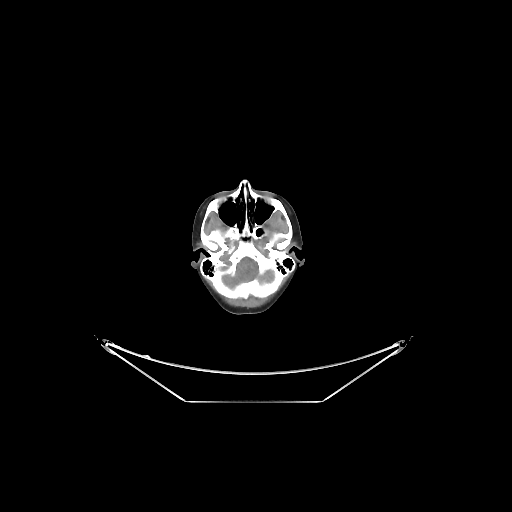
Brain; CT slice
Brain: bounding box box(221, 256, 274, 290); box(218, 262, 231, 271).